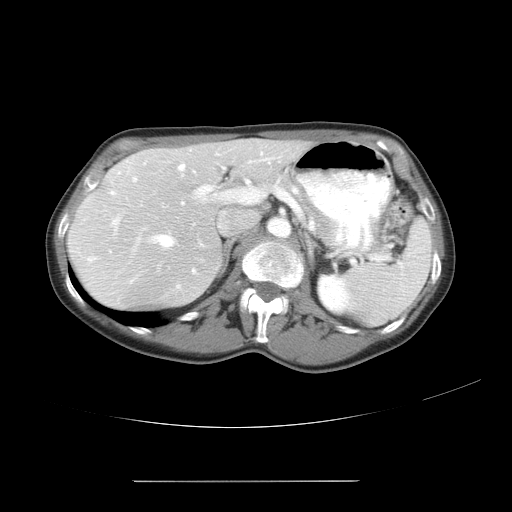

Computed tomography
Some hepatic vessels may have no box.
Principal 15 of 18 hepatic vessel regions — {"x1": 221, "y1": 166, "x2": 223, "y2": 168}, {"x1": 191, "y1": 269, "x2": 195, "y2": 272}, {"x1": 111, "y1": 218, "x2": 117, "y2": 231}, {"x1": 176, "y1": 284, "x2": 179, "y2": 287}, {"x1": 141, "y1": 227, "x2": 144, "y2": 229}, {"x1": 129, "y1": 279, "x2": 132, "y2": 282}, {"x1": 248, "y1": 152, "x2": 271, "y2": 162}, {"x1": 132, "y1": 178, "x2": 135, "y2": 180}, {"x1": 195, "y1": 179, "x2": 265, "y2": 202}, {"x1": 110, "y1": 191, "x2": 114, "y2": 194}, {"x1": 87, "y1": 256, "x2": 94, "y2": 260}, {"x1": 181, "y1": 201, "x2": 183, "y2": 203}, {"x1": 178, "y1": 164, "x2": 183, "y2": 169}, {"x1": 150, "y1": 235, "x2": 173, "y2": 246}, {"x1": 137, "y1": 238, "x2": 139, "y2": 240}.